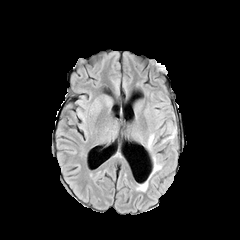
FLAIR magnetic resonance.
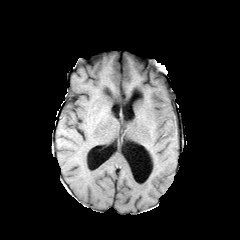
T1-weighted MR.
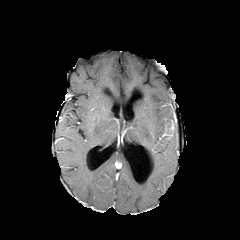
Post-contrast T1-weighted MR image.
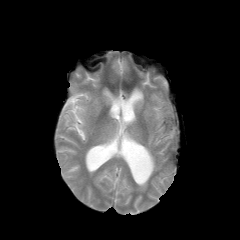
T2-weighted magnetic resonance.
Brain
Edema = rect(146, 127, 175, 150); rect(136, 182, 148, 191); rect(152, 154, 161, 173).